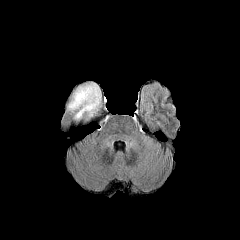
FLAIR magnetic resonance.
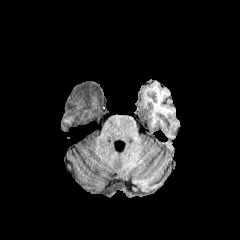
T1-weighted MR image.
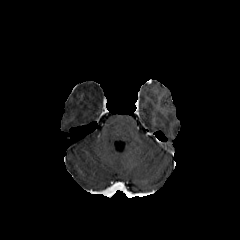
Same slice, post-contrast T1-weighted MR image.
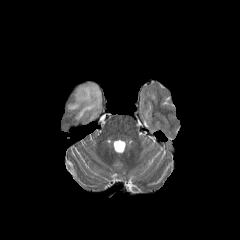
T2-weighted MR.
Head; 240x240
<segmentation>
  <edema><bbox>67, 82, 101, 119</bbox></edema>
</segmentation>